Liver, 512x512, CT
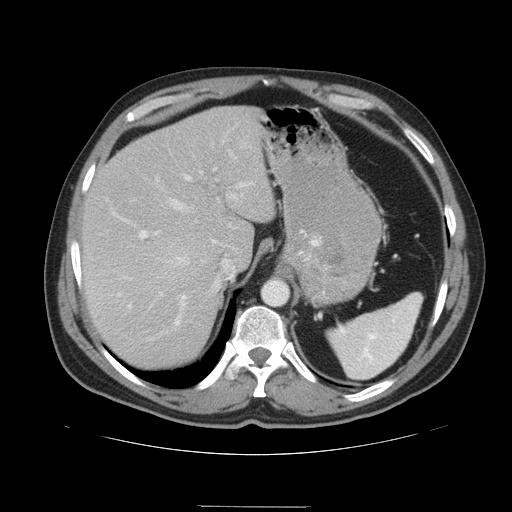

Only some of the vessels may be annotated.
{
  "partial": true,
  "hepatic_vessel": {
    "n_total": 20,
    "boxes": [
      "box=[111, 207, 130, 223]",
      "box=[170, 200, 193, 210]",
      "box=[155, 232, 159, 235]",
      "box=[212, 240, 219, 244]",
      "box=[227, 193, 236, 200]",
      "box=[175, 316, 180, 326]",
      "box=[230, 153, 235, 159]",
      "box=[238, 183, 253, 187]",
      "box=[185, 176, 191, 181]",
      "box=[147, 338, 156, 340]",
      "box=[140, 231, 147, 238]",
      "box=[180, 295, 186, 310]",
      "box=[210, 259, 234, 291]",
      "box=[128, 305, 131, 309]",
      "box=[178, 258, 189, 265]"
    ]
  }
}